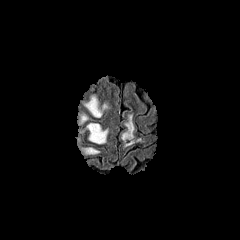
FLAIR MR.
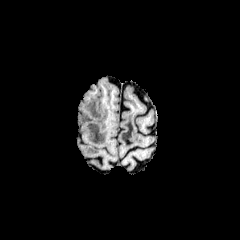
Same slice, T1-weighted MR image.
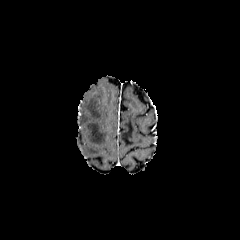
Same slice, post-contrast T1-weighted MRI.
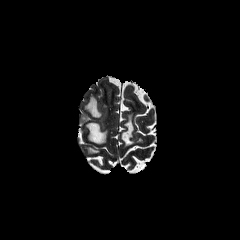
Same slice, T2-weighted magnetic resonance.
Head
4 edema regions are bounded by region(81, 95, 108, 119); region(78, 123, 107, 144); region(81, 147, 98, 155); region(77, 115, 87, 124).